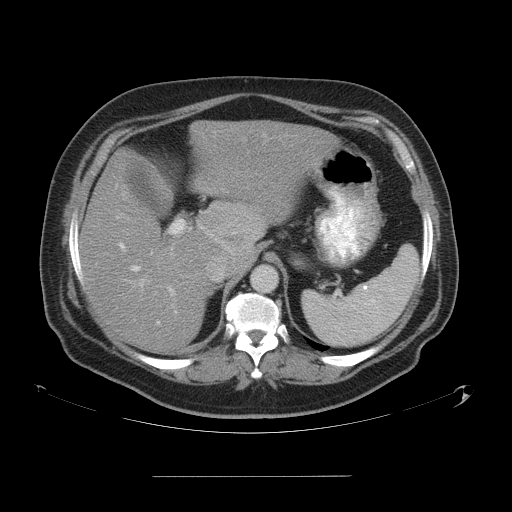 Liver | CT image
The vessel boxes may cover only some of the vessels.
hepatic_vessel:
  - bbox=[140, 280, 143, 285]
  - bbox=[116, 214, 122, 218]
  - bbox=[206, 230, 213, 236]
  - bbox=[119, 243, 124, 250]
  - bbox=[132, 266, 139, 270]
  - bbox=[170, 220, 189, 232]
  - bbox=[168, 286, 174, 295]
  - bbox=[198, 221, 205, 229]
  - bbox=[156, 321, 159, 323]
liver_tumor:
  - bbox=[217, 222, 249, 254]